Computed tomography
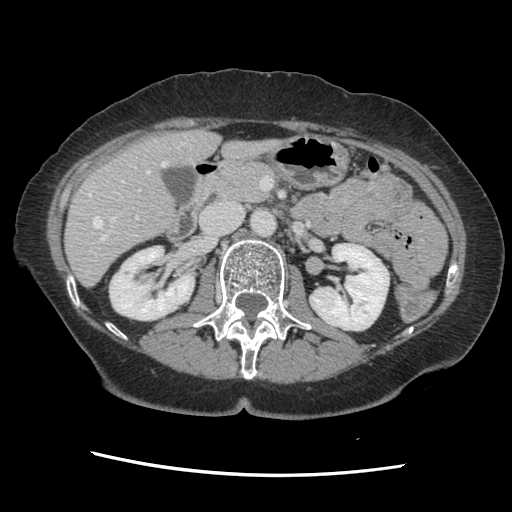
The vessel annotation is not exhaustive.
Hepatic vessel = rect(100, 235, 105, 241); rect(147, 170, 149, 173); rect(135, 217, 138, 218); rect(111, 215, 117, 220); rect(161, 161, 166, 166); rect(89, 190, 91, 196); rect(121, 180, 123, 182); rect(93, 217, 102, 227); rect(138, 189, 140, 190).